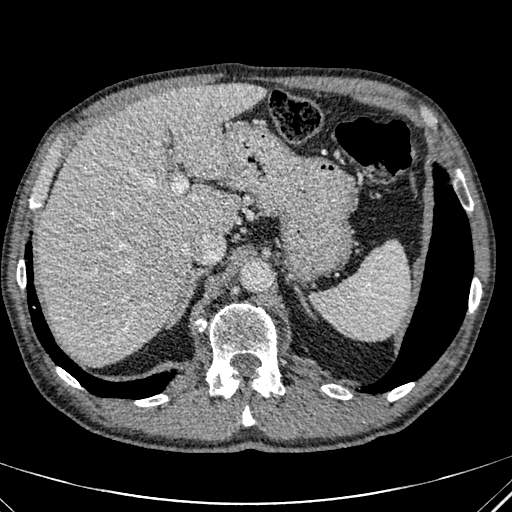
Computed tomography; 512x512 px
Liver = region(38, 83, 266, 364).